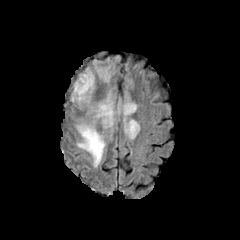
FLAIR MRI.
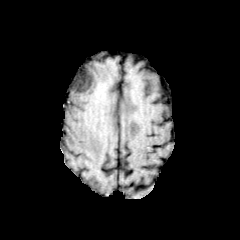
T1-weighted magnetic resonance.
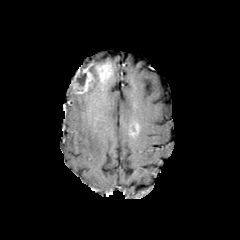
Post-contrast T1-weighted MR.
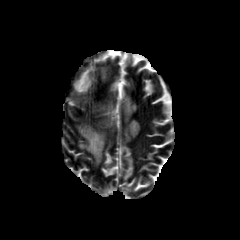
Same slice, T2-weighted magnetic resonance.
enhancing_tumor:
  - [77, 68, 93, 93]
non-enhancing_tumor_core:
  - [72, 70, 86, 91]
  - [128, 123, 139, 135]
edema:
  - [124, 120, 135, 137]
  - [77, 124, 105, 166]
  - [98, 103, 136, 123]
  - [73, 74, 94, 102]